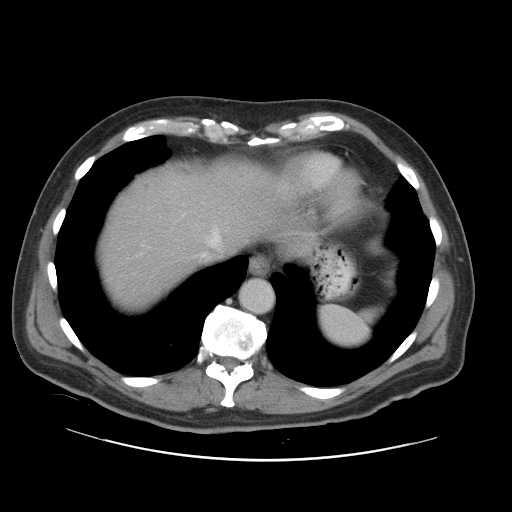

CT scan slice
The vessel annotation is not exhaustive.
hepatic vessel: bbox(209, 230, 220, 247)